CT; Slice 13/45; Liver
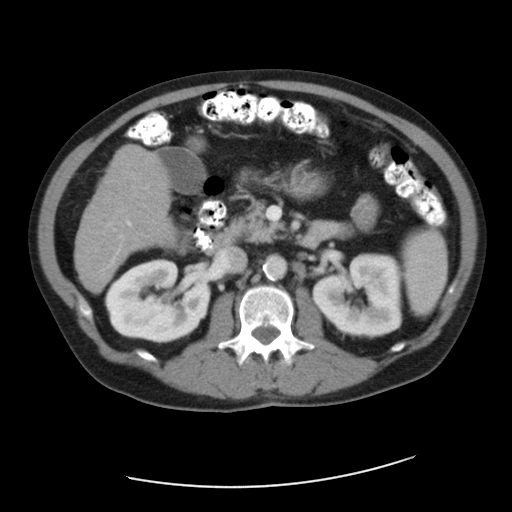 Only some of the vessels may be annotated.
2 hepatic vessel regions are located at region(119, 235, 122, 237); region(127, 221, 130, 225).